Slice index 42, 240x240 px, Brain
FLAIR magnetic resonance.
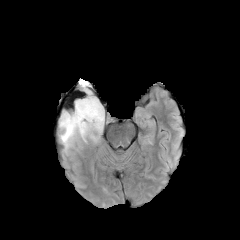
T1-weighted MR image.
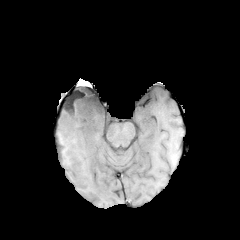
Post-contrast T1-weighted MR.
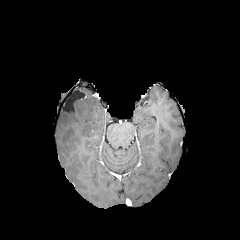
T2-weighted magnetic resonance.
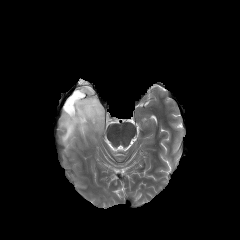
* non-enhancing tumor core: region(75, 117, 85, 127); region(65, 108, 75, 117); region(80, 93, 98, 113)
* edema: region(59, 86, 109, 152)